MRI slice | Medial temporal lobe | Slice index 11

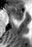

The anterior hippocampus lies within 7 6 23 18. The posterior hippocampus is bounded by 16 19 21 20.